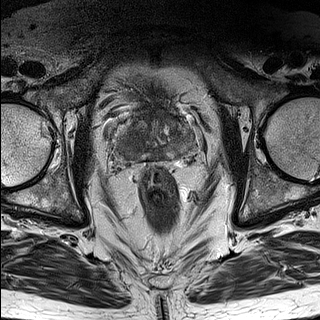
T2-weighted MR image.
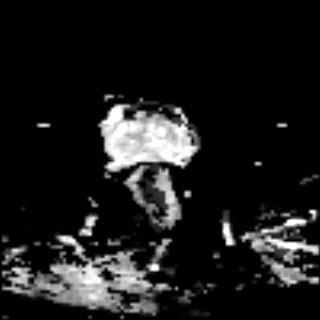
ADC magnetic resonance.
* prostate: 116:113:192:164